Slice 46/155 | Head | 240x240 px
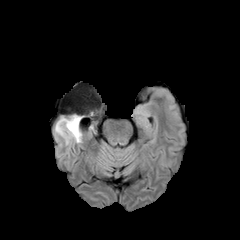
FLAIR MR.
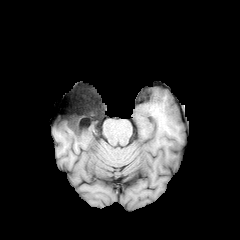
Same slice, T1-weighted magnetic resonance.
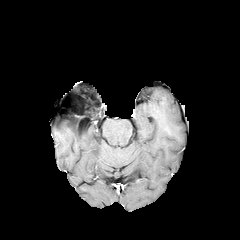
Same slice, post-contrast T1-weighted MR.
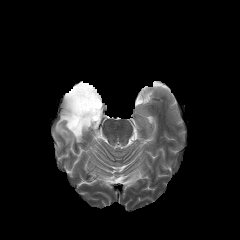
Same slice, T2-weighted MR.
edema: (x1=54, y1=118, x2=82, y2=147) | non-enhancing tumor core: (x1=58, y1=113, x2=81, y2=129)